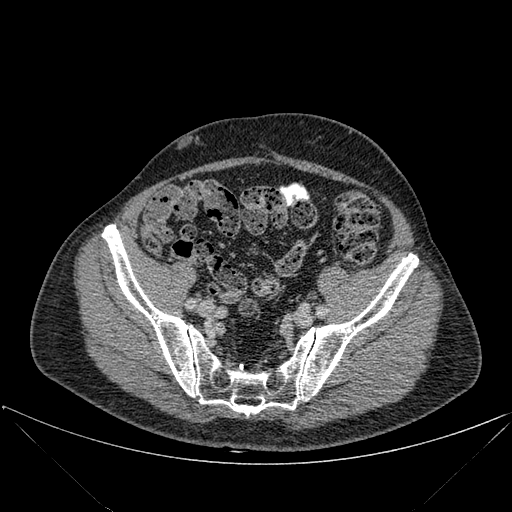
CT image

bone:
  - x1=102, y1=224, x2=418, y2=415